Computed tomography.
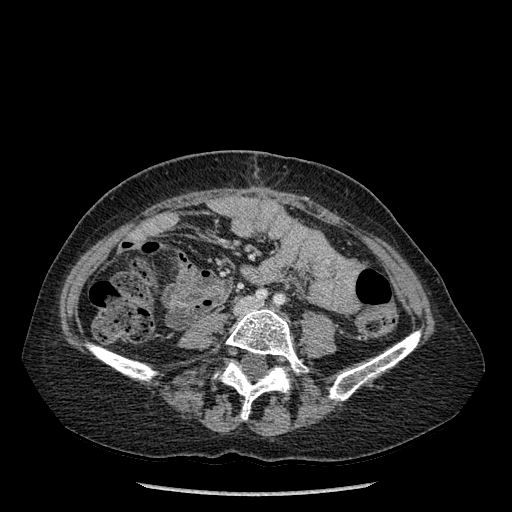

bone:
  - rect(226, 307, 307, 373)
  - rect(86, 343, 156, 380)
  - rect(328, 331, 420, 400)
  - rect(214, 360, 289, 419)